FLAIR MRI.
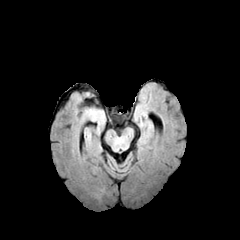
T1-weighted MR image.
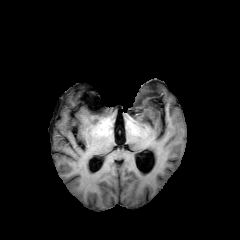
Post-contrast T1-weighted magnetic resonance.
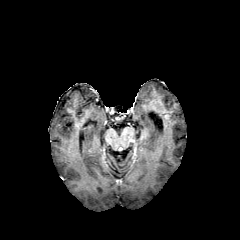
T2-weighted MR.
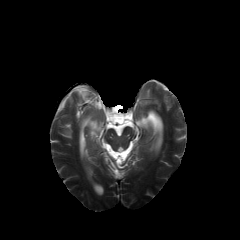
Head.
Non-enhancing tumor core — bbox=[125, 128, 132, 142].
Edema — bbox=[138, 115, 153, 145].